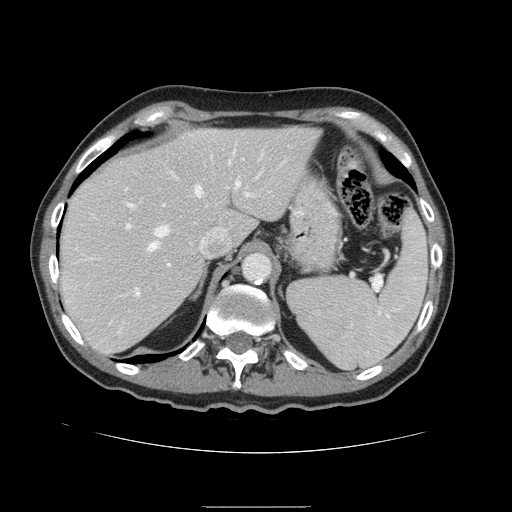

CT image; Abdomen

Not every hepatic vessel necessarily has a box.
hepatic_vessel:
  - box=[229, 159, 231, 162]
  - box=[136, 288, 139, 295]
  - box=[128, 203, 134, 205]
  - box=[172, 172, 175, 176]
  - box=[148, 242, 158, 250]
  - box=[236, 180, 240, 187]
  - box=[155, 226, 169, 237]
  - box=[168, 263, 170, 265]
  - box=[199, 212, 232, 256]
  - box=[127, 224, 130, 227]
  - box=[246, 193, 251, 195]
  - box=[195, 185, 202, 195]